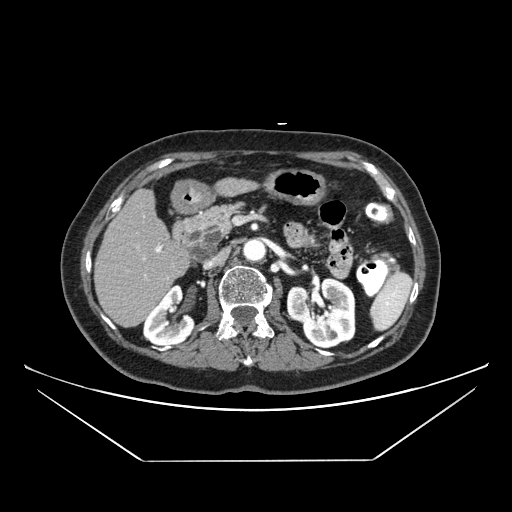
CT image | Abdomen
* pancreatic tumor: rect(187, 227, 221, 262)
* pancreas: rect(181, 202, 246, 263)